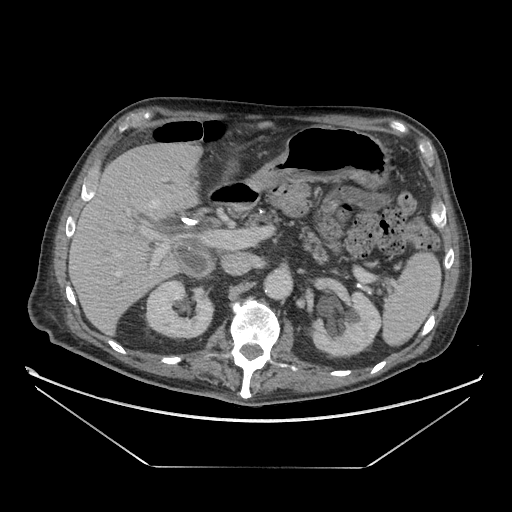 512x512; Computed tomography
• pancreas: bbox=[246, 210, 275, 224]; bbox=[305, 229, 330, 263]